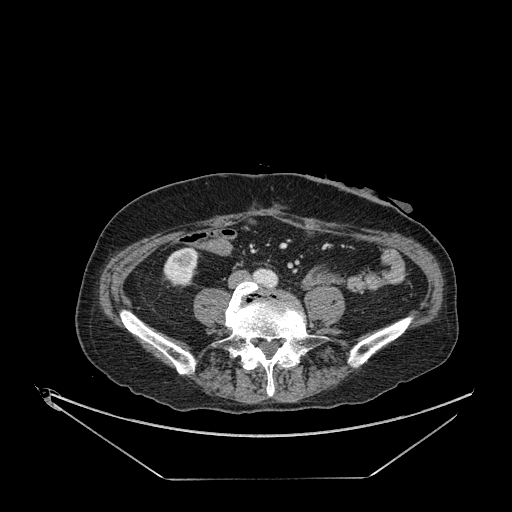

Abdomen | CT scan slice
The kidney is located at 164:248:197:284.